FLAIR magnetic resonance.
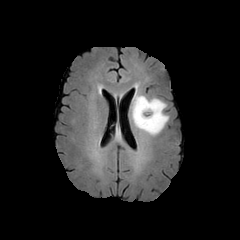
T1-weighted MRI.
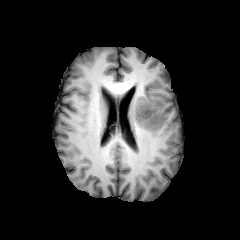
Post-contrast T1-weighted MRI.
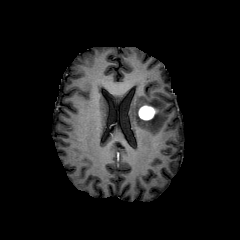
T2-weighted MR image.
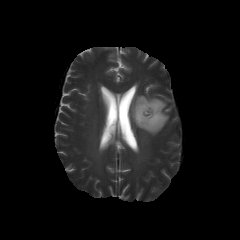
Brain
The edema is at left=131, top=83, right=169, bottom=135. The enhancing tumor is located at left=137, top=104, right=158, bottom=120.